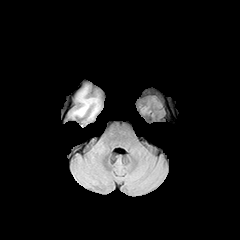
FLAIR MR.
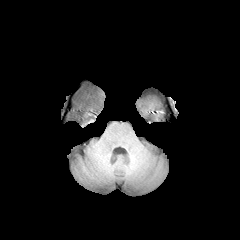
T1-weighted magnetic resonance.
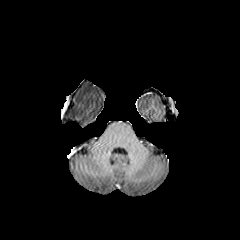
Post-contrast T1-weighted MR.
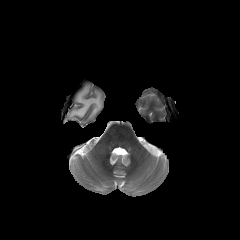
T2-weighted MR.
Image size 240x240
edema: box(70, 87, 100, 120)